240x240
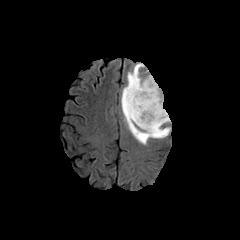
FLAIR MR.
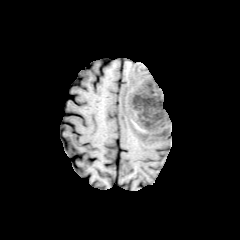
Same slice, T1-weighted MR image.
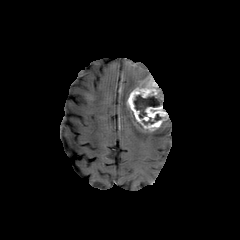
Post-contrast T1-weighted MRI.
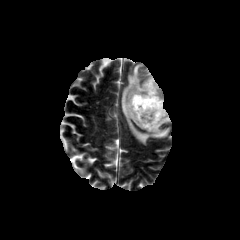
T2-weighted magnetic resonance.
The non-enhancing tumor core appears at 133 95 159 118. 2 enhancing tumor regions are located at 157 122 169 133, 125 74 168 132. The edema lies within 120 62 171 145.